Image size 240x240
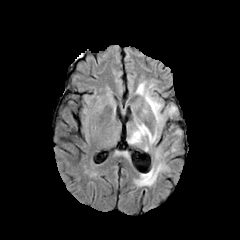
FLAIR magnetic resonance.
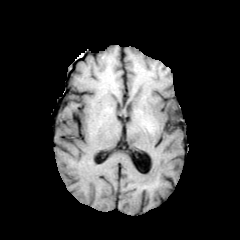
T1-weighted MRI.
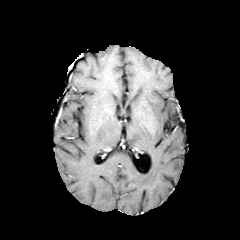
Post-contrast T1-weighted MRI.
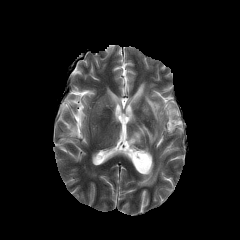
T2-weighted MR of the same slice.
Segmented structures:
* edema: [x1=126, y1=82, x2=177, y2=151], [x1=134, y1=161, x2=167, y2=186]